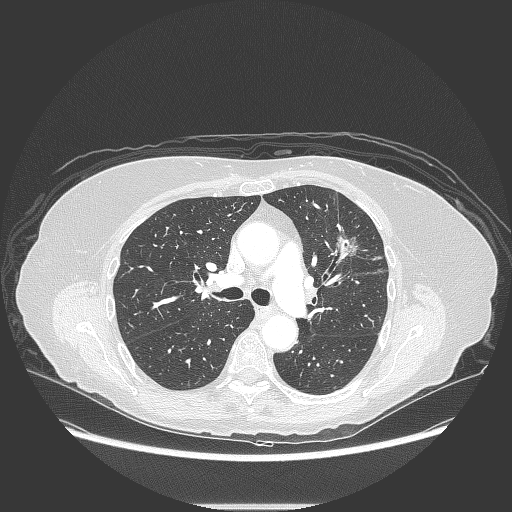
CT slice; Chest; 512x512
lung_tumor:
  - [333, 225, 361, 263]